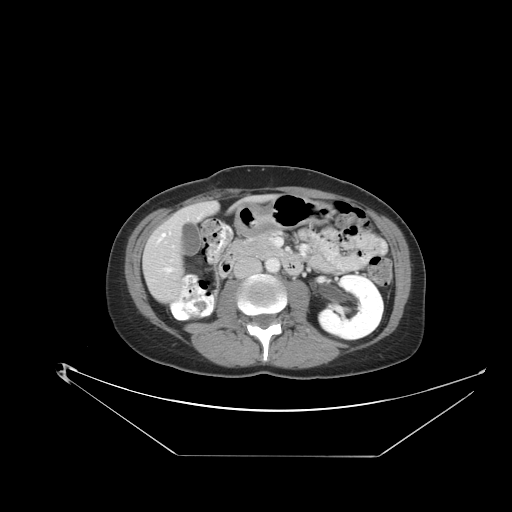 CT image. 512x512. Abdomen.
Segmented structures:
• pancreas: <bbox>233, 233, 285, 259</bbox>